CT | Abdomen

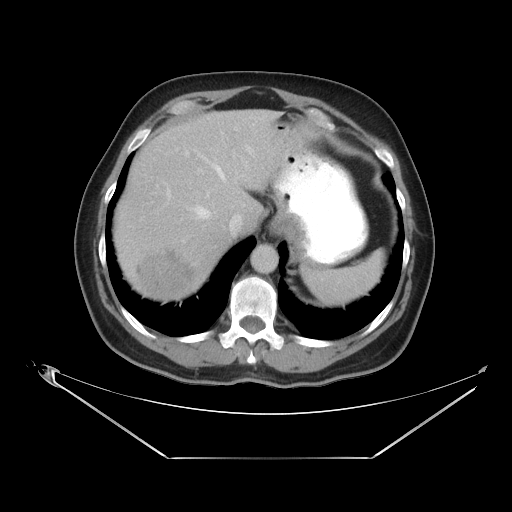 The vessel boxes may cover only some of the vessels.
The liver tumor is bounded by [131,244,203,300]. 6 hepatic vessel regions appear at [234,126,238,130], [233,151,234,157], [189,208,206,219], [245,145,253,156], [217,167,223,177], [248,117,250,118].